Image size 512x512; Slice 336/836; Computed tomography; Abdomen
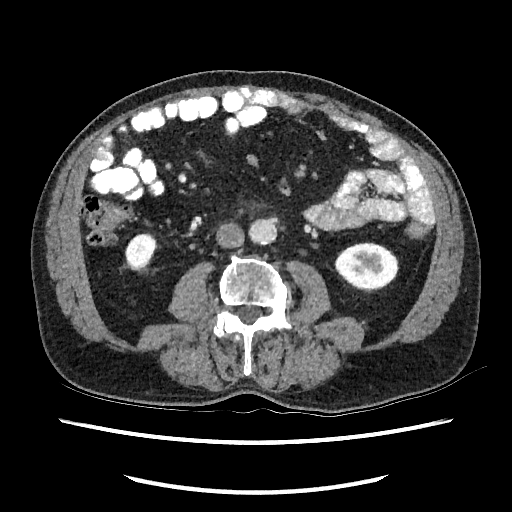 Kidney: left=335, top=243, right=398, bottom=290; left=125, top=234, right=156, bottom=270.